CT scan slice

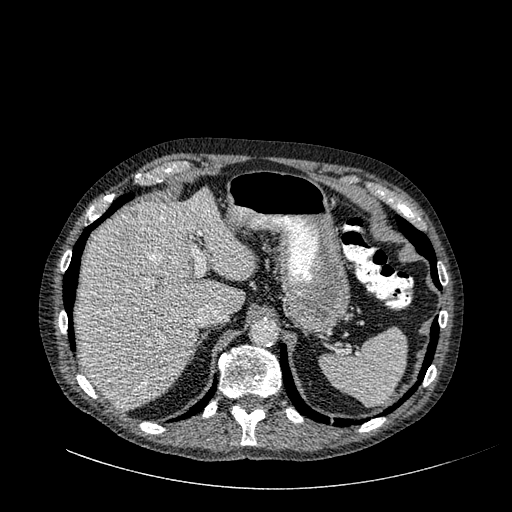 <segmentation>
  <hepatic_lesion>box(117, 229, 138, 247)</hepatic_lesion>
  <liver>box(76, 186, 255, 410)</liver>
</segmentation>